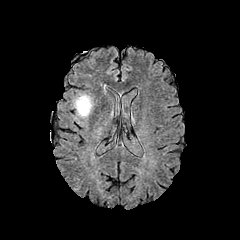
FLAIR MR.
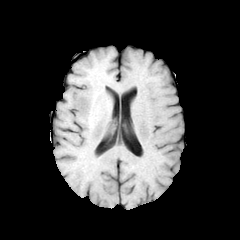
T1-weighted MRI.
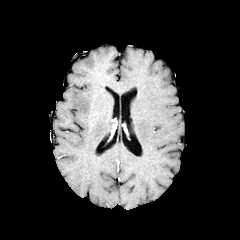
Same slice, post-contrast T1-weighted magnetic resonance.
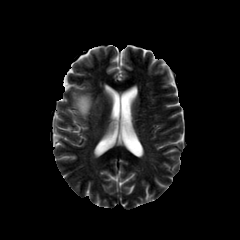
Same slice, T2-weighted magnetic resonance.
Edema = {"x1": 74, "y1": 95, "x2": 91, "y2": 116}.